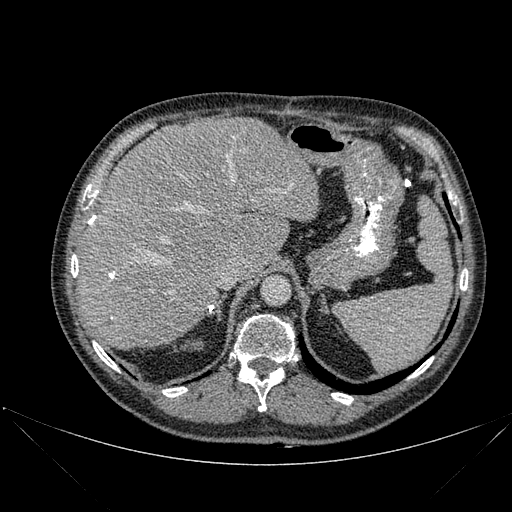
CT scan slice

Annotated regions:
• liver: {"x1": 77, "y1": 117, "x2": 318, "y2": 350}
• bone: {"x1": 331, "y1": 393, "x2": 353, "y2": 404}, {"x1": 460, "y1": 272, "x2": 467, "y2": 290}, {"x1": 231, "y1": 315, "x2": 296, "y2": 411}, {"x1": 162, "y1": 387, "x2": 187, "y2": 397}, {"x1": 83, "y1": 184, "x2": 98, "y2": 203}, {"x1": 93, "y1": 341, "x2": 118, "y2": 370}, {"x1": 410, "y1": 357, "x2": 433, "y2": 377}, {"x1": 71, "y1": 255, "x2": 78, "y2": 276}
• lung: {"x1": 444, "y1": 194, "x2": 450, "y2": 213}, {"x1": 444, "y1": 311, "x2": 456, "y2": 337}, {"x1": 299, "y1": 336, "x2": 419, "y2": 393}